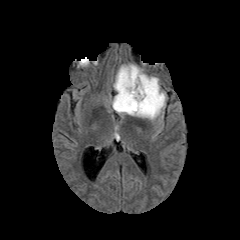
FLAIR MRI.
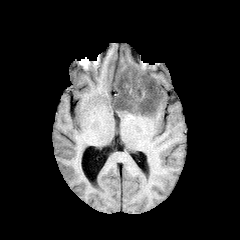
T1-weighted MR image of the same slice.
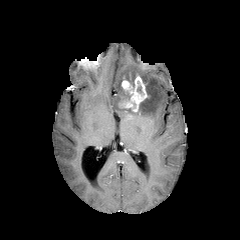
Post-contrast T1-weighted MR.
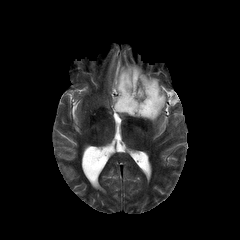
T2-weighted magnetic resonance.
Image size 240x240.
<segmentation>
  <non-enhancing_tumor_core>region(138, 80, 156, 113); region(114, 73, 139, 113)</non-enhancing_tumor_core>
  <edema>region(110, 63, 167, 124)</edema>
  <enhancing_tumor>region(118, 75, 147, 111)</enhancing_tumor>
</segmentation>